Slice index 72. Head. 240x240 px.
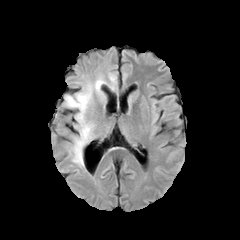
FLAIR MR.
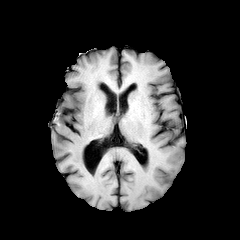
Same slice, T1-weighted MRI.
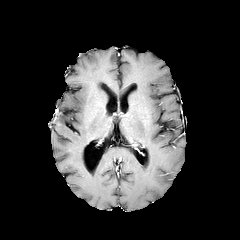
Post-contrast T1-weighted magnetic resonance of the same slice.
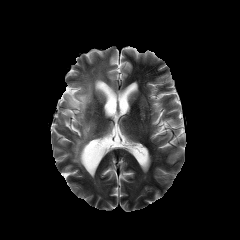
T2-weighted MRI.
edema: x1=64 y1=72 x2=117 y2=167